240x240 px.
FLAIR MRI.
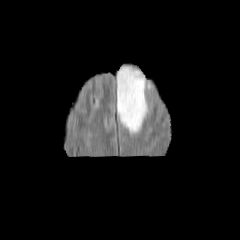
T1-weighted magnetic resonance.
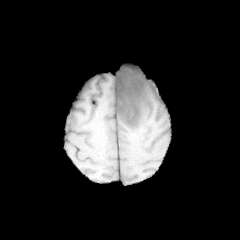
Post-contrast T1-weighted MRI.
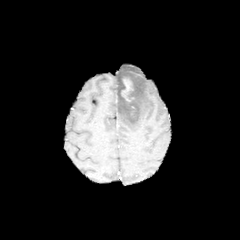
T2-weighted MR.
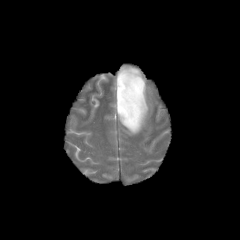
Edema at 117,67,148,132.
Non-enhancing tumor core at 122,73,135,83; 125,100,137,114.
Enhancing tumor at 121,78,133,101.